Slice index 87 | Image size 240x240
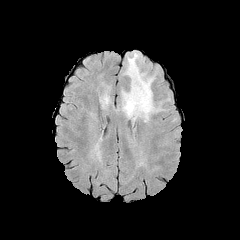
FLAIR MR image.
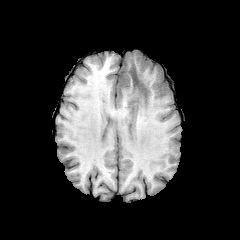
Same slice, T1-weighted MRI.
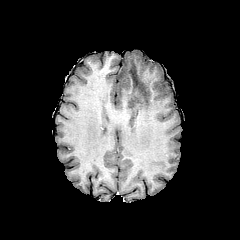
Post-contrast T1-weighted magnetic resonance of the same slice.
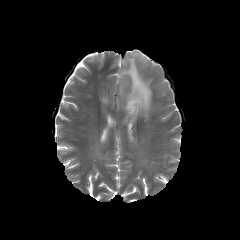
T2-weighted MR.
Edema: bounding box <box>121,51,154,123</box>.